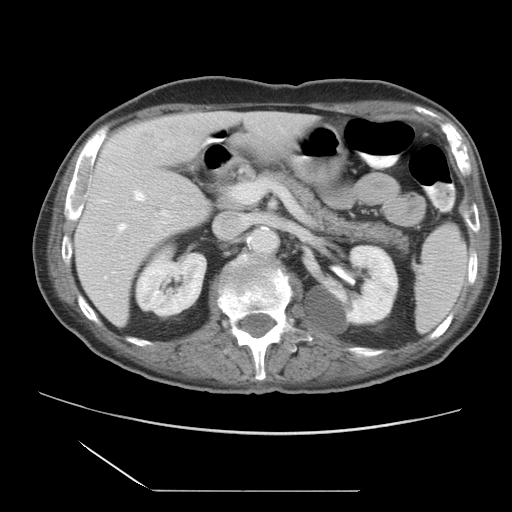

CT
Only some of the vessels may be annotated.
hepatic vessel: 232:181:284:201, 133:189:145:201, 119:224:125:230, 160:210:169:222 | liver tumor: 141:129:170:144